MR image; Field of view 400x400 mm; Cardiac; 320x320 px

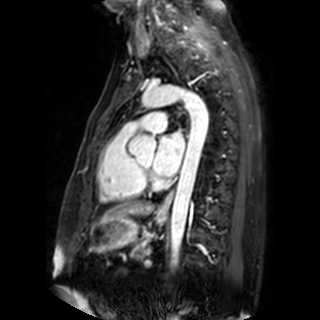

The left atrium is at left=153, top=131, right=184, bottom=176.